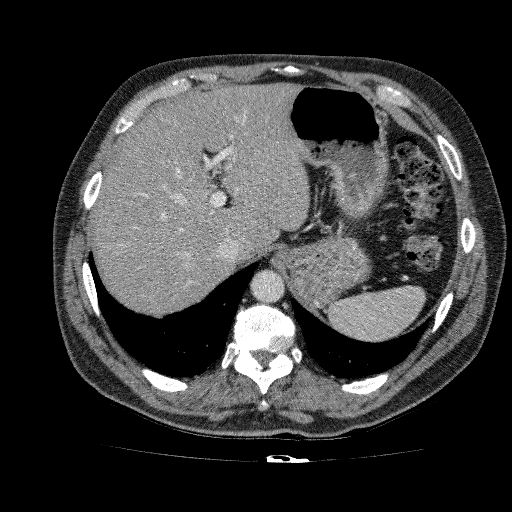 CT scan slice
The liver lies within l=90, t=83, r=308, b=316.